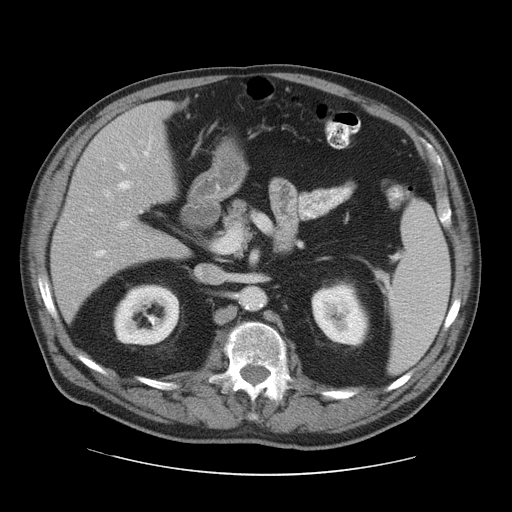
512x512. Computed tomography. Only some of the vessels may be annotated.
hepatic_vessel:
  - (98,271,99,272)
  - (106,192,108,195)
  - (96,250,104,255)
  - (120,163,124,169)
  - (120,222,126,227)
  - (120,181,129,188)
  - (144,152,147,155)